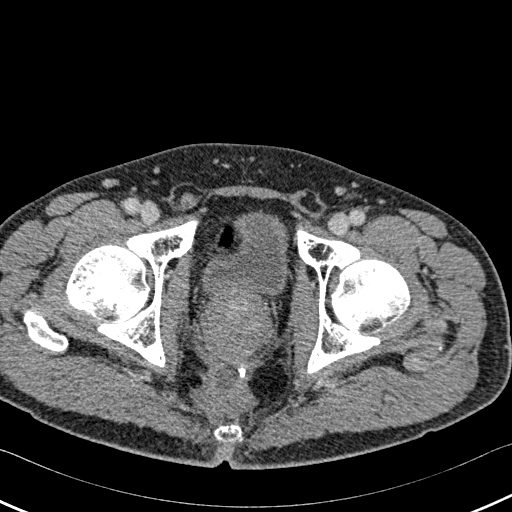
CT slice; 512x512
4 bone regions appear at [x1=24, y1=310, x2=67, y2=350], [x1=66, y1=221, x2=196, y2=367], [x1=297, y1=230, x2=409, y2=373], [x1=214, y1=424, x2=244, y2=440]. The urinary bladder lies within [x1=202, y1=212, x2=288, y2=306].